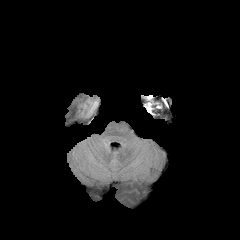
FLAIR MR image.
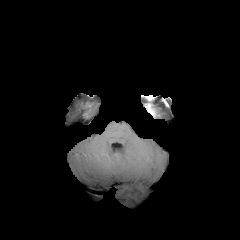
T1-weighted MR image of the same slice.
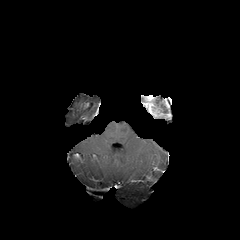
Post-contrast T1-weighted magnetic resonance.
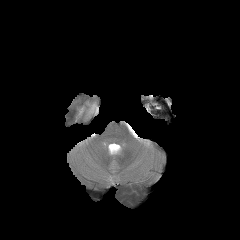
T2-weighted magnetic resonance.
Image size 240x240; Head
Edema at {"x1": 145, "y1": 97, "x2": 152, "y2": 111}.